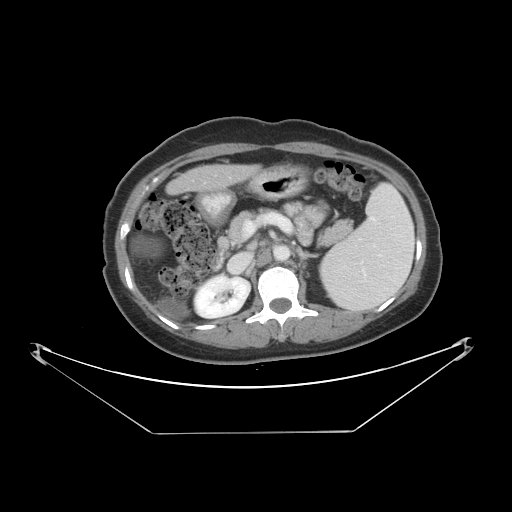 512x512 px. Abdomen. CT.
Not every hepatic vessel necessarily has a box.
* liver tumor: box=[159, 301, 182, 320]